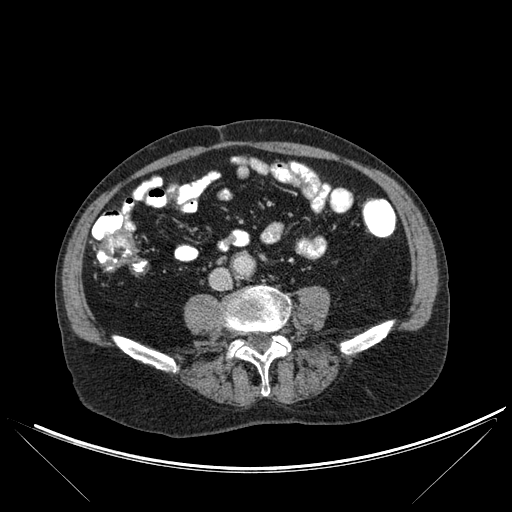
Computed tomography, 512x512
{"bone": ["box=[223, 286, 290, 332]", "box=[341, 321, 393, 353]", "box=[113, 336, 176, 371]", "box=[228, 336, 290, 395]"]}